34x49; MRI

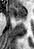 {
  "anterior_hippocampus": [
    "(9,6,26,20)"
  ]
}